CT

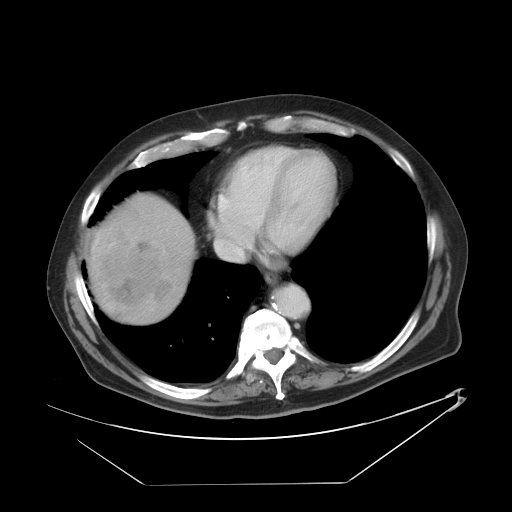 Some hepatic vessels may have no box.
<segmentation>
  <liver_tumor>rect(96, 228, 174, 307)</liver_tumor>
</segmentation>